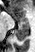 Image size 35x52; MR

The posterior hippocampus lies within {"x1": 14, "y1": 24, "x2": 29, "y2": 41}. The anterior hippocampus appears at {"x1": 8, "y1": 13, "x2": 28, "y2": 23}.